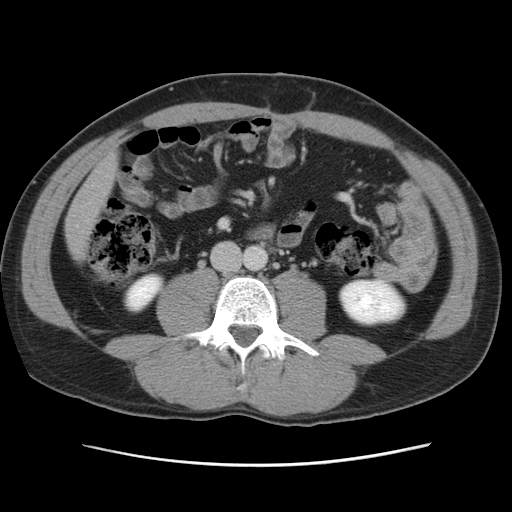 Liver | CT slice

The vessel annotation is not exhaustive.
Hepatic vessel = (87, 220, 89, 222).